Slice index 36 | CT | 512x512 px
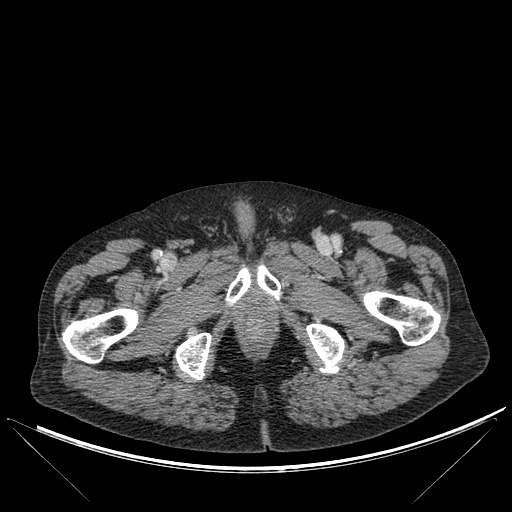
Segmented structures:
- bone: 226:267:251:305, 363:291:440:345, 306:324:344:372, 256:265:280:298, 62:308:138:363, 175:333:211:380